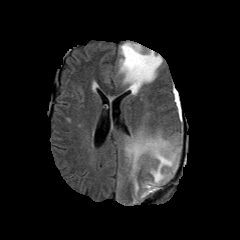
FLAIR MR image.
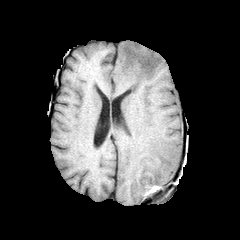
Same slice, T1-weighted MR.
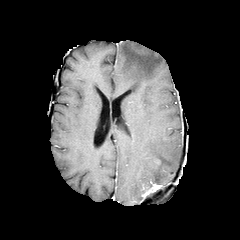
Post-contrast T1-weighted MR of the same slice.
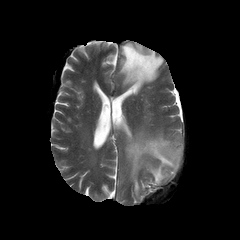
T2-weighted MRI.
Image size 240x240
Edema = [118,41,163,94], [125,136,180,198].
Non-enhancing tumor core = [141,183,155,196], [126,48,153,77].